Field of view 240x240 mm, Slice index 85
FLAIR MR image.
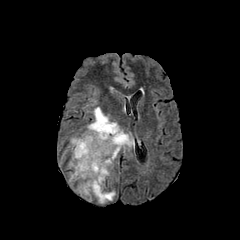
T1-weighted MR.
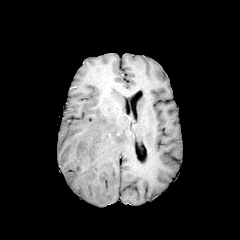
Post-contrast T1-weighted magnetic resonance.
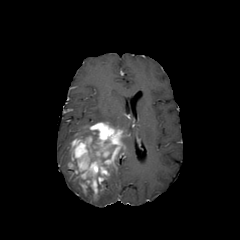
T2-weighted MRI.
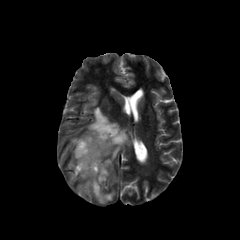
Non-enhancing tumor core: [82, 130, 98, 144], [70, 159, 93, 192].
Enhancing tumor: [70, 122, 125, 196].
Edema: [95, 187, 115, 203], [123, 132, 134, 150], [76, 185, 91, 201], [87, 106, 120, 130].